CT slice; Abdomen; Slice index 5

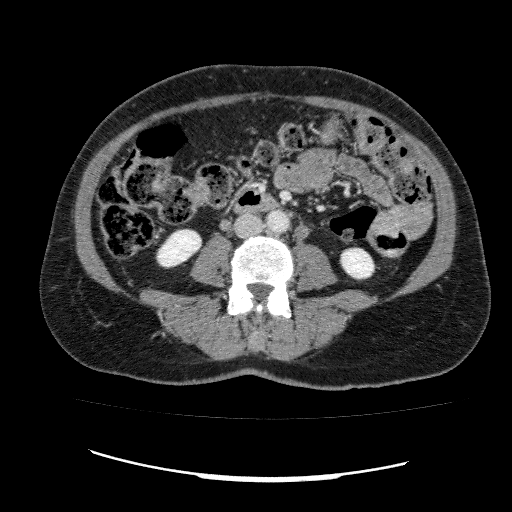

kidney: box(158, 230, 200, 266); box(342, 249, 373, 277)